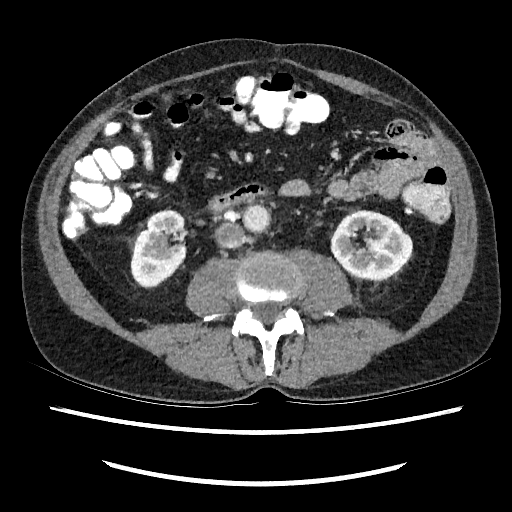

Image size 512x512. CT image. Abdomen.

2 kidney regions are located at [332, 211, 411, 279], [131, 211, 184, 285].